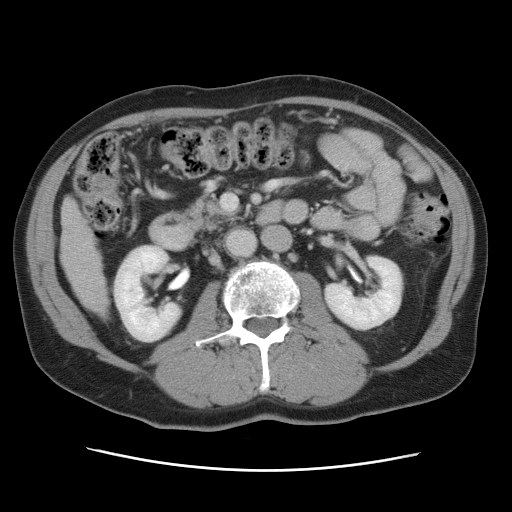

Computed tomography
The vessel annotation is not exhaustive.
- hepatic vessel: x1=99 y1=282 x2=100 y2=283